FLAIR MR image.
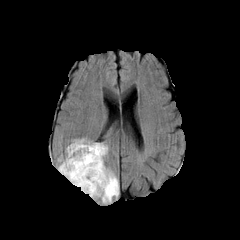
T1-weighted MR.
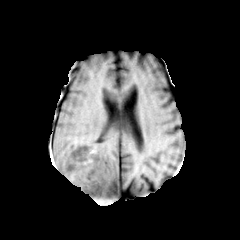
Post-contrast T1-weighted magnetic resonance.
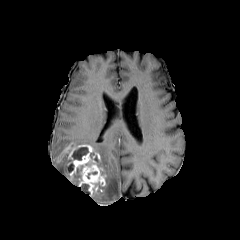
T2-weighted MR.
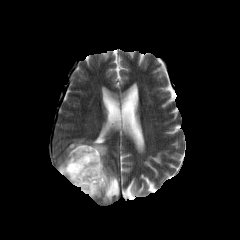
240x240 px.
{"edema": ["rect(70, 139, 119, 202)", "rect(58, 151, 69, 176)"], "enhancing_tumor": ["rect(67, 144, 106, 195)"], "non-enhancing_tumor_core": ["rect(66, 163, 73, 172)", "rect(72, 147, 88, 160)"]}